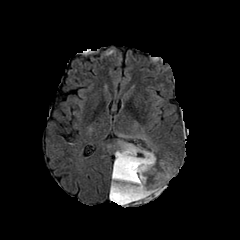
FLAIR MRI.
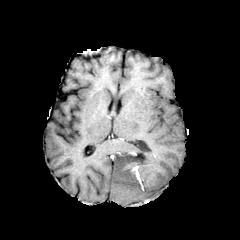
T1-weighted MR image.
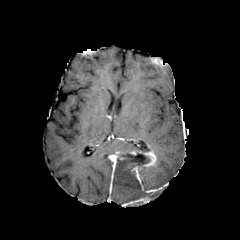
Same slice, post-contrast T1-weighted MR.
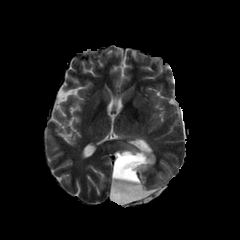
T2-weighted MRI of the same slice.
Segmented structures:
- enhancing tumor: left=132, top=166, right=140, bottom=182; left=144, top=152, right=155, bottom=166; left=122, top=197, right=149, bottom=205
- edema: left=128, top=188, right=143, bottom=195; left=116, top=143, right=138, bottom=151; left=140, top=164, right=161, bottom=187
- non-enhancing tumor core: left=109, top=147, right=157, bottom=205